Field of view 480x480 mm. CT image.
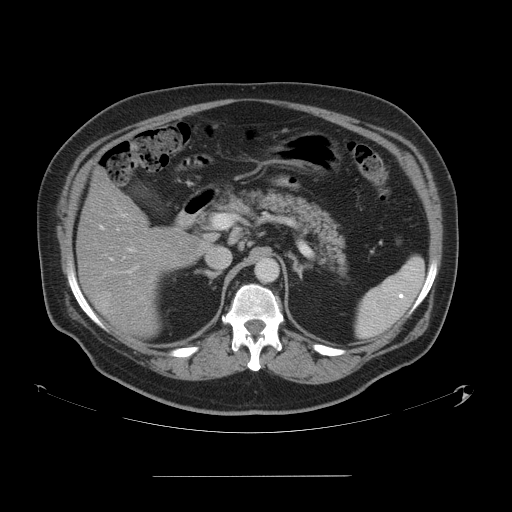 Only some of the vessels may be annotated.
5 hepatic vessel regions are located at 100:226:103:229, 109:293:110:295, 123:266:138:272, 129:248:135:251, 110:258:112:260.